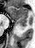

Hippocampus. MR image.
Segmented structures:
- anterior hippocampus: region(7, 6, 27, 21)
- posterior hippocampus: region(16, 22, 25, 26)